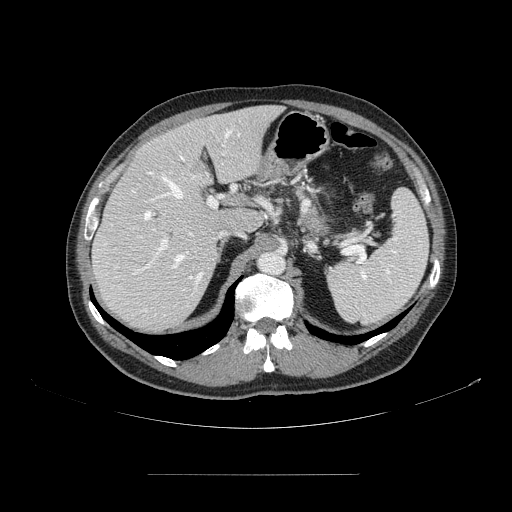
CT slice.
Pancreas = (left=301, top=205, right=335, bottom=235).